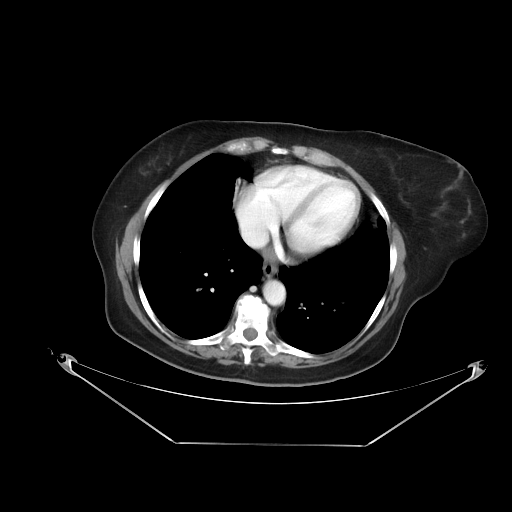

Liver; CT slice; Image size 512x512

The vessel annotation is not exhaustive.
Findings:
* hepatic vessel: rect(242, 228, 259, 246)